FLAIR magnetic resonance.
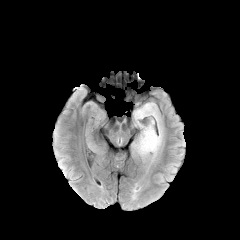
T1-weighted MR image.
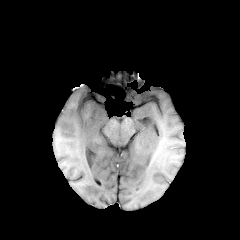
Post-contrast T1-weighted MR.
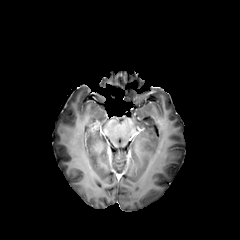
T2-weighted MRI.
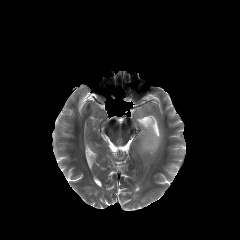
Image size 240x240. Brain.
The edema is at bbox(133, 102, 163, 155).